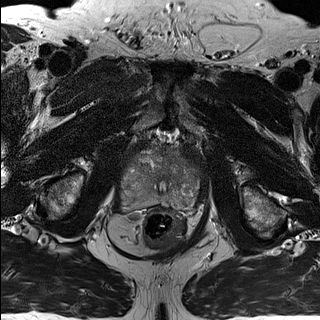
T2-weighted MR image.
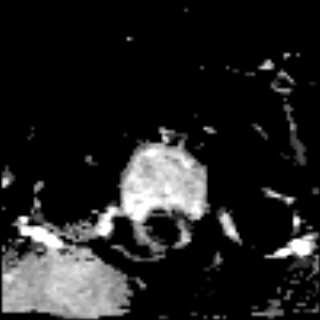
ADC MR image of the same slice.
Prostate.
{
  "prostate_transition_zone": [
    "(124,145,200,213)"
  ]
}